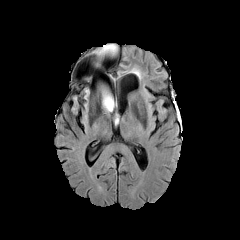
FLAIR MR.
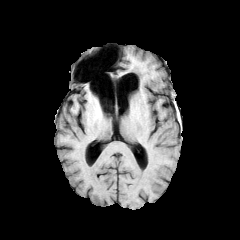
T1-weighted MR image.
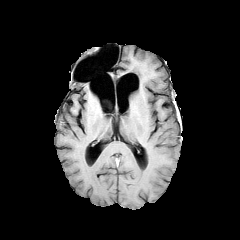
Post-contrast T1-weighted MRI.
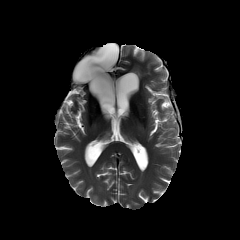
Same slice, T2-weighted MR image.
Head; 240x240
{"non-enhancing_tumor_core": ["l=102, t=92, r=111, b=109"], "edema": ["l=102, t=96, r=114, b=115", "l=98, t=44, r=116, b=55"]}